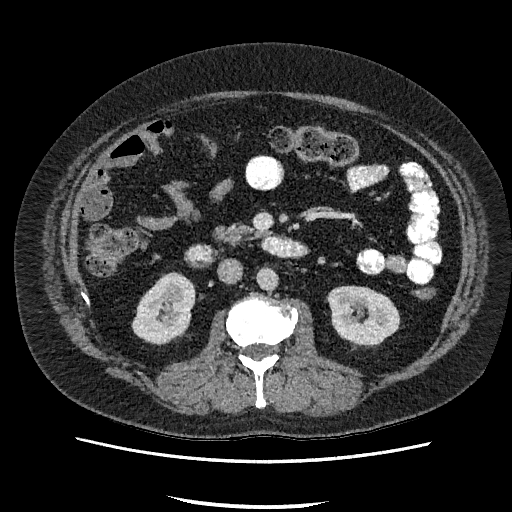 Abdomen; CT slice

Segmented structures:
• kidney: 329 287 398 343, 133 275 194 342